240x240
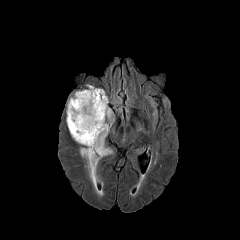
FLAIR MR image.
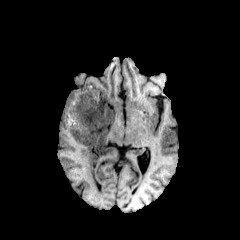
Same slice, T1-weighted magnetic resonance.
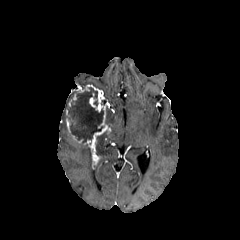
Post-contrast T1-weighted MR image.
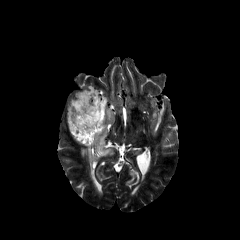
Same slice, T2-weighted MRI.
4 enhancing tumor regions appear at bbox(65, 116, 70, 132); bbox(71, 125, 110, 169); bbox(85, 84, 104, 101); bbox(98, 100, 110, 128). The non-enhancing tumor core is located at bbox(65, 87, 111, 142). 3 edema regions are located at bbox(106, 109, 114, 123); bbox(96, 130, 117, 162); bbox(82, 148, 91, 158).